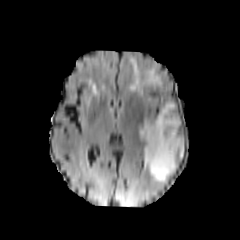
FLAIR MR image.
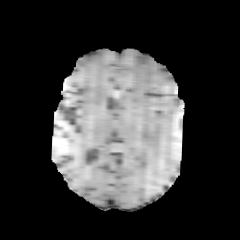
Same slice, T1-weighted MRI.
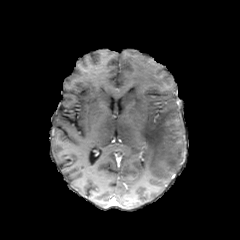
Post-contrast T1-weighted MRI.
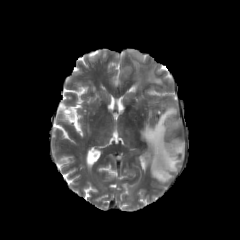
T2-weighted MR.
Brain, 240x240
edema: [137,102,184,181], [129,58,164,91]